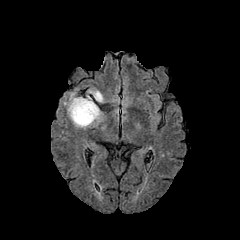
FLAIR magnetic resonance.
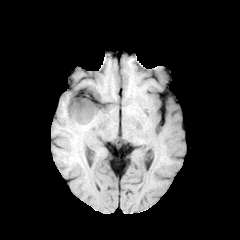
T1-weighted MR of the same slice.
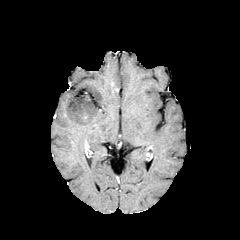
Post-contrast T1-weighted MRI.
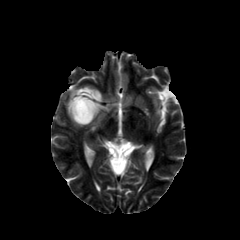
T2-weighted MRI of the same slice.
Annotated regions:
• edema: 64,88,103,127